CT scan slice; Liver

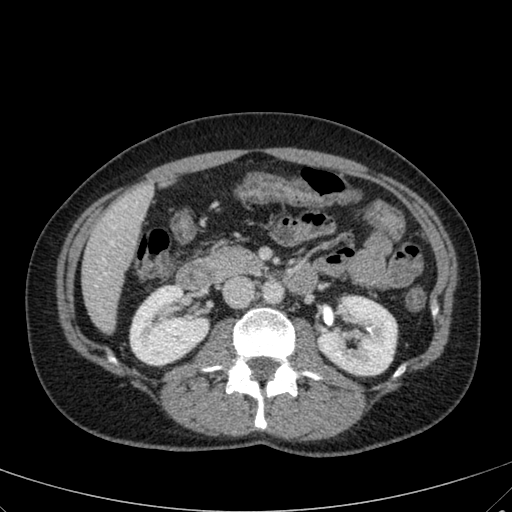 - kidney: [130, 286, 208, 364], [318, 296, 396, 374]
- liver: [82, 186, 151, 332], [159, 180, 170, 186]